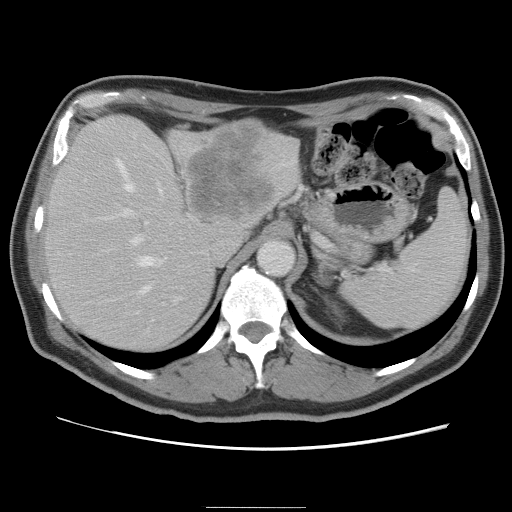
CT image.

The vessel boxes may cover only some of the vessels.
The liver tumor appears at <box>188,125,271,217</box>. 10 hepatic vessel regions are located at <box>157,183,162,198</box>, <box>114,159,134,191</box>, <box>137,311,138,313</box>, <box>145,221,147,223</box>, <box>117,208,131,215</box>, <box>137,255,161,265</box>, <box>102,215,115,218</box>, <box>173,296,179,302</box>, <box>140,285,149,292</box>, <box>131,235,141,243</box>.